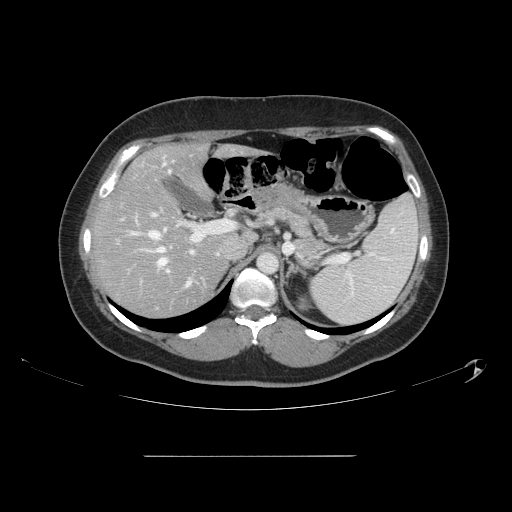

CT; Liver

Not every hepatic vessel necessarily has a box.
13 hepatic vessel regions are located at x1=164 y1=228 x2=165 y2=230, x1=186 y1=282 x2=189 y2=286, x1=166 y1=269 x2=169 y2=272, x1=163 y1=163 x2=164 y2=164, x1=154 y1=247 x2=164 y2=252, x1=190 y1=250 x2=193 y2=253, x1=152 y1=213 x2=155 y2=216, x1=191 y1=239 x2=199 y2=241, x1=148 y1=231 x2=159 y2=238, x1=130 y1=232 x2=136 y2=234, x1=158 y1=258 x2=166 y2=265, x1=143 y1=250 x2=149 y2=250, x1=169 y1=170 x2=170 y2=172.